Image size 240x240 | Brain
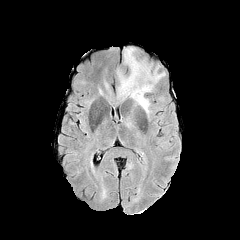
FLAIR magnetic resonance.
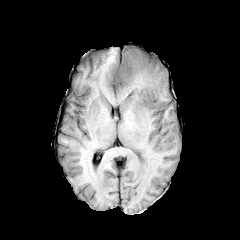
Same slice, T1-weighted MRI.
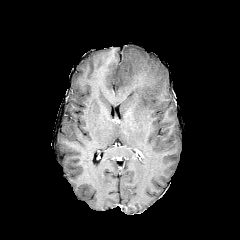
Post-contrast T1-weighted MR image.
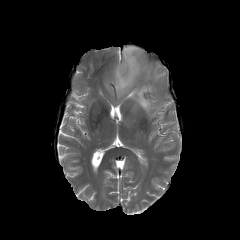
T2-weighted magnetic resonance of the same slice.
Edema = 117, 47, 165, 115.